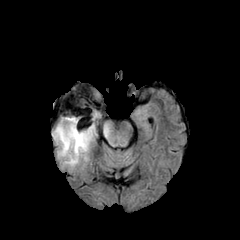
FLAIR MR.
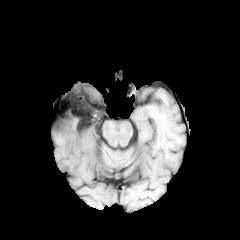
T1-weighted MR image of the same slice.
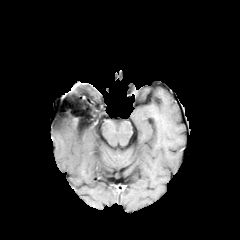
Post-contrast T1-weighted magnetic resonance.
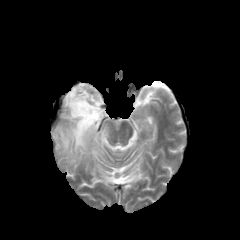
T2-weighted MRI.
Image size 240x240
Segmented structures:
- edema: l=52, t=112, r=101, b=167; l=103, t=124, r=109, b=138